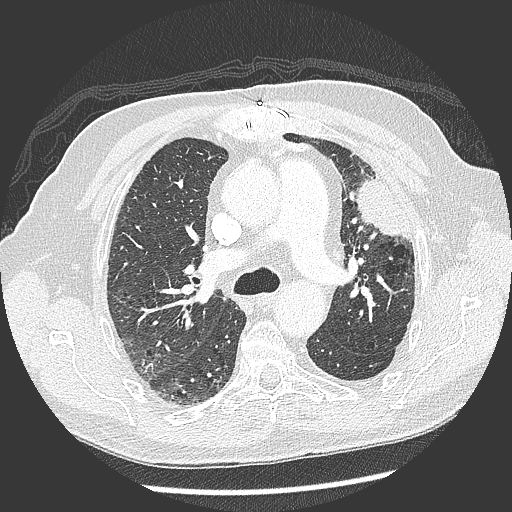
CT slice, Chest
• lung tumor: bbox=[355, 175, 410, 241]